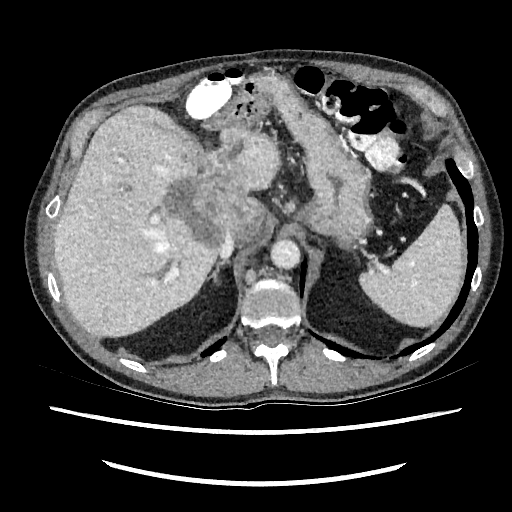 CT slice
Focal liver lesion: l=162, t=146, r=264, b=246.
Liver: l=53, t=107, r=279, b=336; l=247, t=214, r=264, b=240.